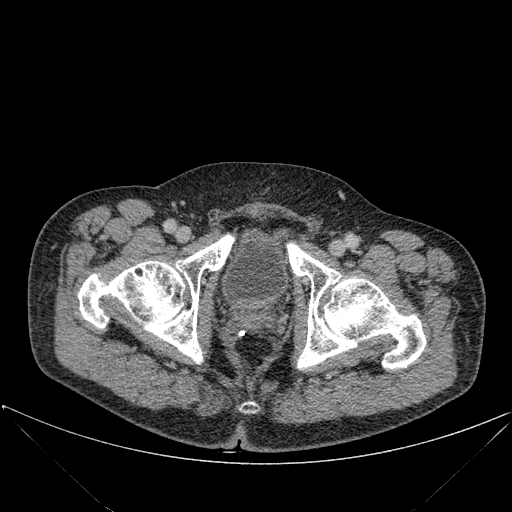

Computed tomography
3 bone regions appear at <box>241,402,255,411</box>, <box>287,243,426,368</box>, <box>78,235,234,363</box>.